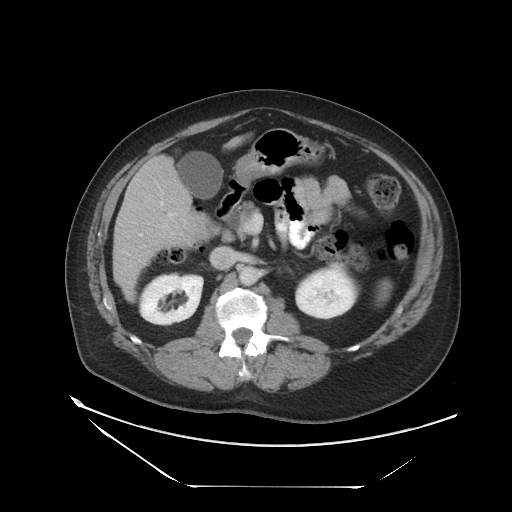

CT scan slice. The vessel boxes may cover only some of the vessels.
- hepatic vessel: 159:199:163:206, 168:212:176:218